FLAIR MRI.
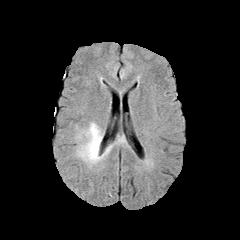
T1-weighted MR image.
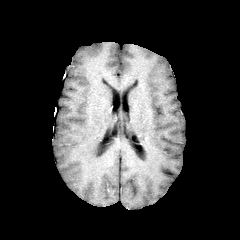
Post-contrast T1-weighted magnetic resonance.
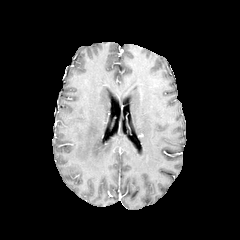
T2-weighted magnetic resonance.
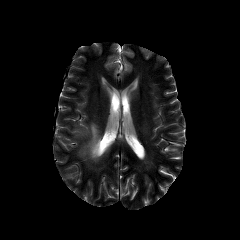
Head
Findings:
• edema: region(73, 121, 112, 166)